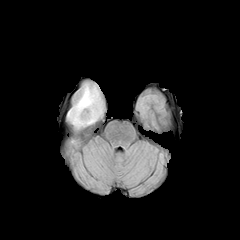
FLAIR magnetic resonance.
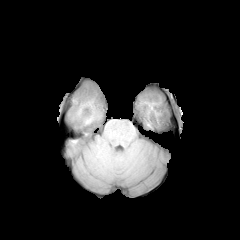
T1-weighted magnetic resonance.
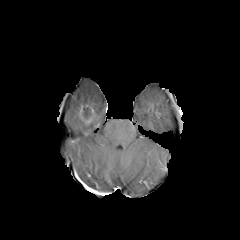
Post-contrast T1-weighted MR image of the same slice.
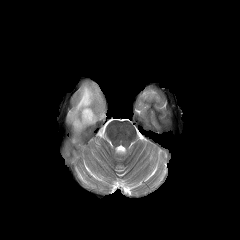
T2-weighted MRI of the same slice.
Head, 240x240
Segmented structures:
- edema: l=67, t=83, r=104, b=129
- non-enhancing tumor core: l=80, t=104, r=95, b=123